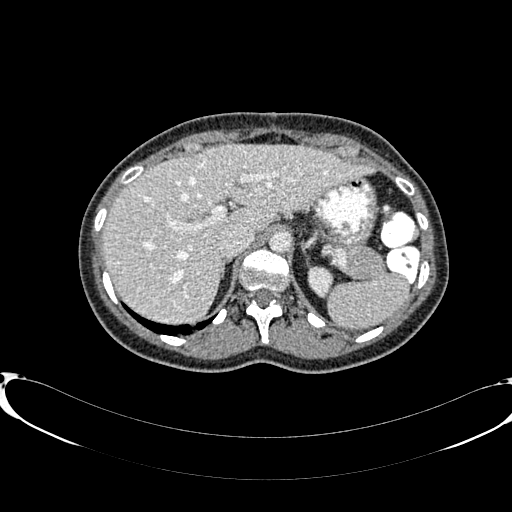
CT slice, 512x512 px, Liver

Kidney: <bbox>310, 270, 329, 292</bbox>.
Liver: <bbox>102, 145, 374, 322</bbox>.